Field of view 360 mm wide, 2.50 mm slice spacing; Image size 512x512; Computed tomography 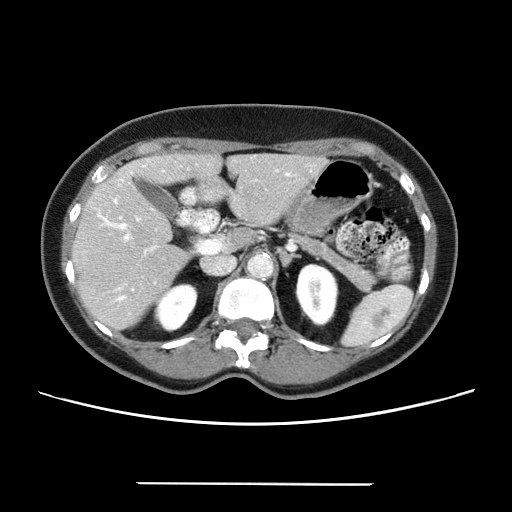 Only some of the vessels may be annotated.
{"hepatic_vessel": ["(126, 236, 128, 238)", "(119, 297, 123, 298)", "(119, 224, 124, 228)"]}